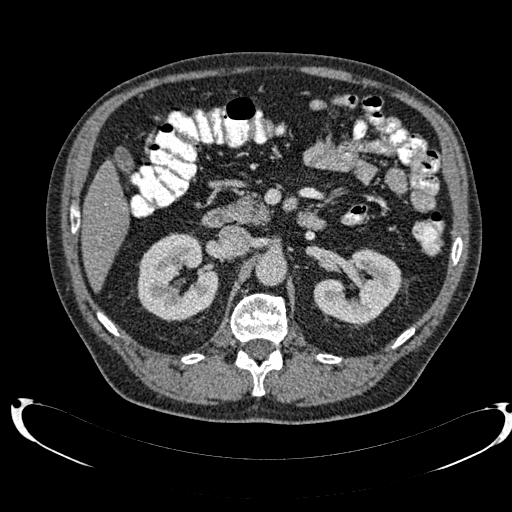
CT scan slice; Liver

liver: box=[82, 160, 128, 291] | kidney: box=[137, 233, 217, 320]; box=[314, 249, 401, 324]